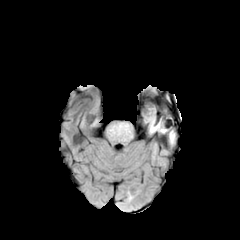
FLAIR magnetic resonance.
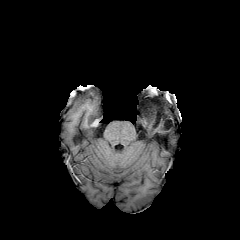
T1-weighted MR.
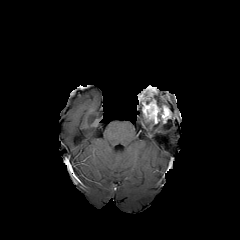
Same slice, post-contrast T1-weighted MR image.
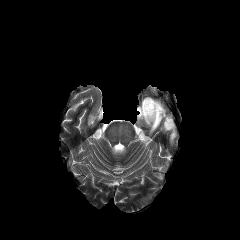
T2-weighted magnetic resonance of the same slice.
The non-enhancing tumor core is bounded by 156,104,171,121. The enhancing tumor is bounded by 143,102,161,122. 2 edema regions appear at 144,118,169,133; 168,130,175,145.